Head
FLAIR magnetic resonance.
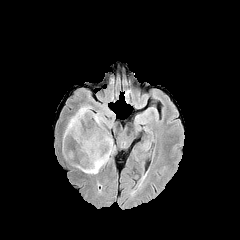
T1-weighted MRI.
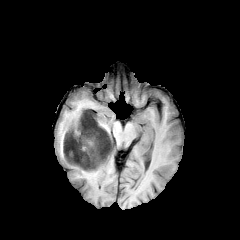
Post-contrast T1-weighted MR image.
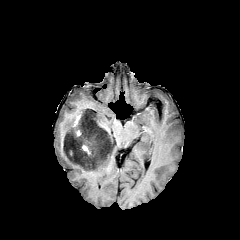
T2-weighted MR.
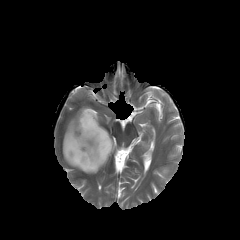
Enhancing tumor — (left=82, top=144, right=90, bottom=154).
Edema — (left=62, top=105, right=92, bottom=159), (left=71, top=144, right=115, bottom=173), (left=96, top=113, right=107, bottom=131).
Non-enhancing tumor core — (left=64, top=109, right=113, bottom=168).